Image size 512x512 | Liver | Computed tomography 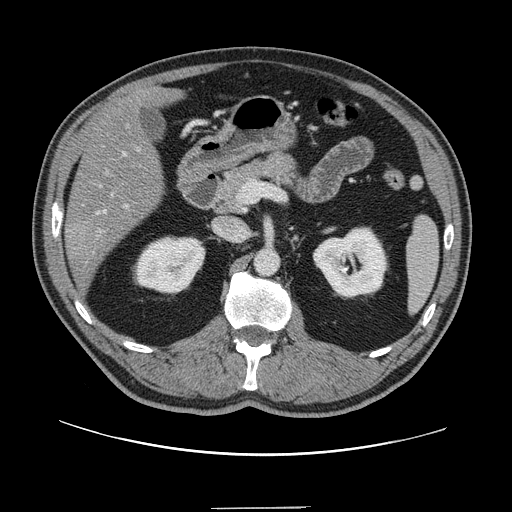

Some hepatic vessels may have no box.
{
  "hepatic_vessel": [
    "96, 210, 106, 214",
    "123, 153, 126, 155",
    "111, 193, 113, 196",
    "100, 185, 101, 187",
    "137, 148, 139, 151",
    "125, 205, 127, 208",
    "99, 230, 102, 232",
    "106, 170, 108, 174"
  ],
  "liver_tumor": [
    "64, 222, 91, 247"
  ]
}